Abdomen, Slice 66 of 121, Computed tomography

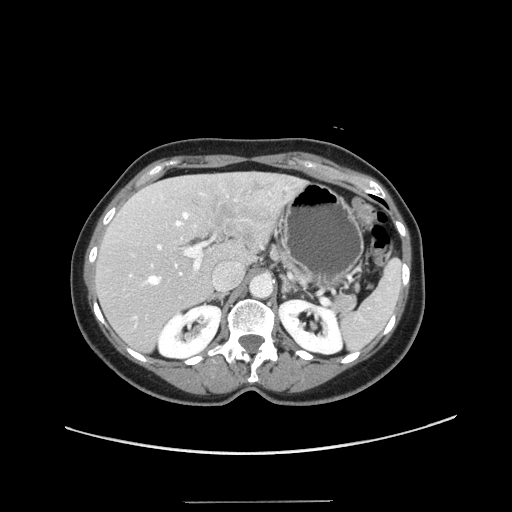 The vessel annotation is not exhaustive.
8 hepatic vessel regions are located at (left=146, top=276, right=160, bottom=283), (left=158, top=245, right=160, bottom=247), (left=176, top=221, right=181, bottom=225), (left=212, top=262, right=241, bottom=288), (left=130, top=274, right=131, bottom=275), (left=184, top=212, right=188, bottom=217), (left=135, top=316, right=136, bottom=317), (left=185, top=243, right=205, bottom=268). The liver tumor is at (left=213, top=198, right=255, bottom=248).